240x240, Slice index 93
FLAIR MR image.
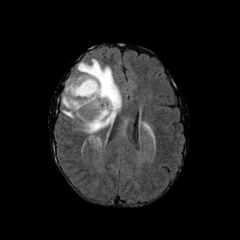
T1-weighted magnetic resonance.
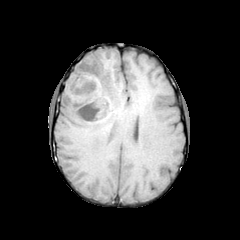
Post-contrast T1-weighted MR image.
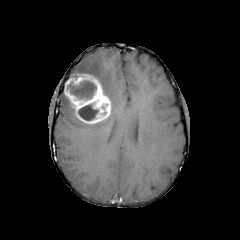
T2-weighted MRI.
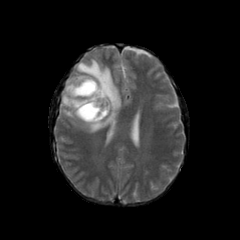
enhancing_tumor:
  - bbox=[64, 73, 110, 123]
non-enhancing_tumor_core:
  - bbox=[67, 80, 96, 99]
  - bbox=[78, 104, 98, 120]
edema:
  - bbox=[62, 59, 121, 133]